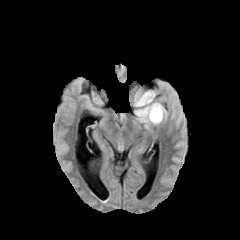
FLAIR MR image.
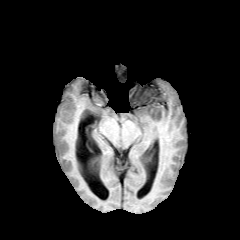
T1-weighted magnetic resonance of the same slice.
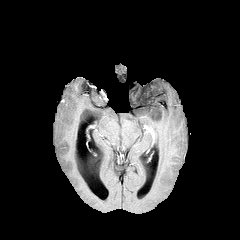
Same slice, post-contrast T1-weighted MRI.
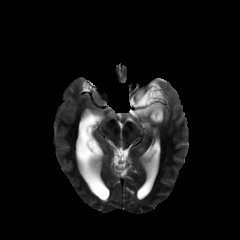
T2-weighted magnetic resonance.
Brain
edema:
  - 133 97 165 125
  - 117 65 126 82
  - 129 90 136 106
non-enhancing_tumor_core:
  - 134 87 160 119